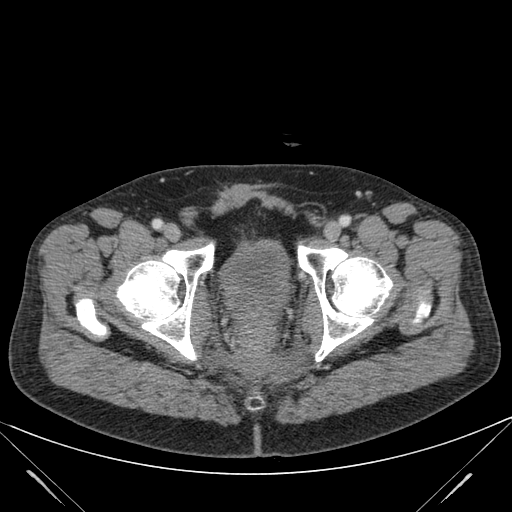
CT slice | Pelvis
The urinary bladder is bounded by 218, 239, 293, 326.